Slice 69/131 | 512x512 px | CT slice
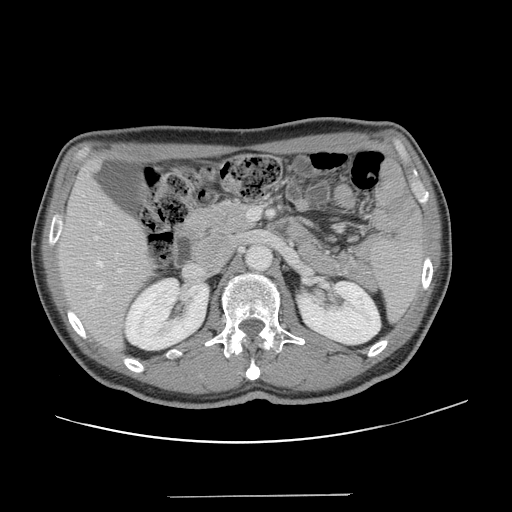

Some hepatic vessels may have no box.
Segmented structures:
- hepatic vessel: 94 236 98 239, 97 285 101 289, 97 261 102 265, 118 268 121 272, 98 222 101 225